Slice 16 of 40, Medial temporal lobe, MR image, Image width 34 mm

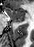 • anterior hippocampus: [x1=6, y1=8, x2=24, y2=21]